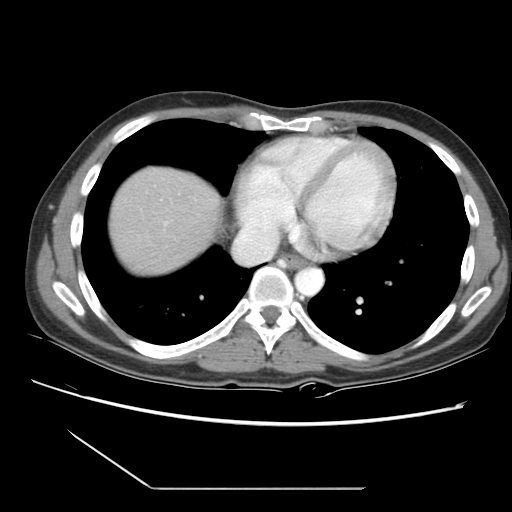

Abdomen, 512x512 px, CT slice

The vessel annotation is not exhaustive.
The hepatic vessel is at bbox=[165, 223, 166, 224].